CT image

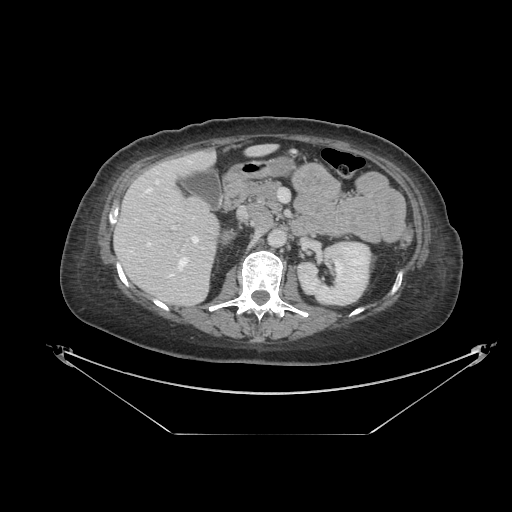
{
  "pancreas": [
    "250:181:281:214"
  ]
}